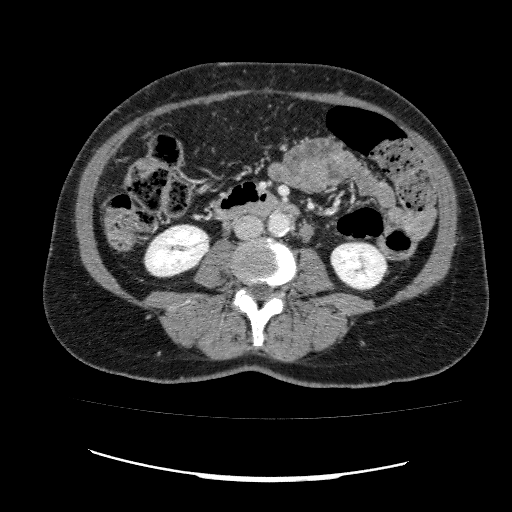

512x512 | Abdomen | Computed tomography
<segmentation>
  <kidney>bbox(332, 243, 385, 288); bbox(145, 225, 208, 275)</kidney>
</segmentation>